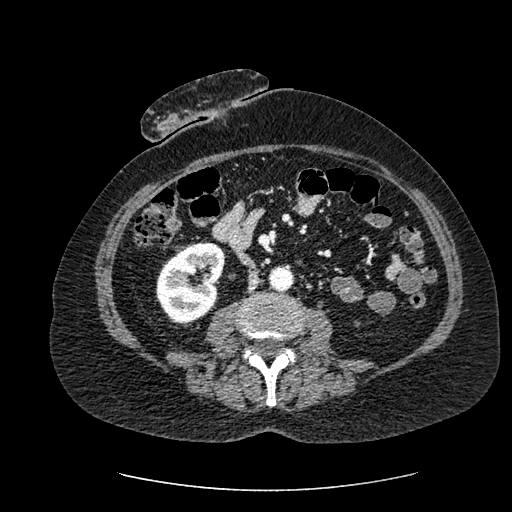 Abdomen | Computed tomography
{
  "kidney": [
    "(x1=157, y1=243, x2=224, y2=322)"
  ]
}